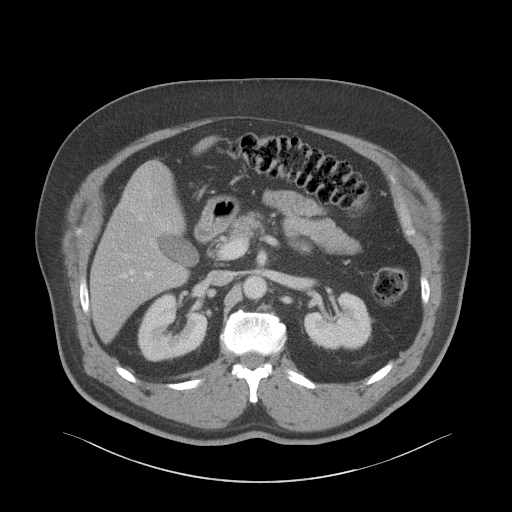

512x512 px; Computed tomography

liver: left=90, top=164, right=185, bottom=337 | kidney: left=304, top=293, right=369, bottom=347; left=139, top=295, right=206, bottom=360